Field of view 324x324 mm; Slice index 8; 512x512; CT slice; Liver 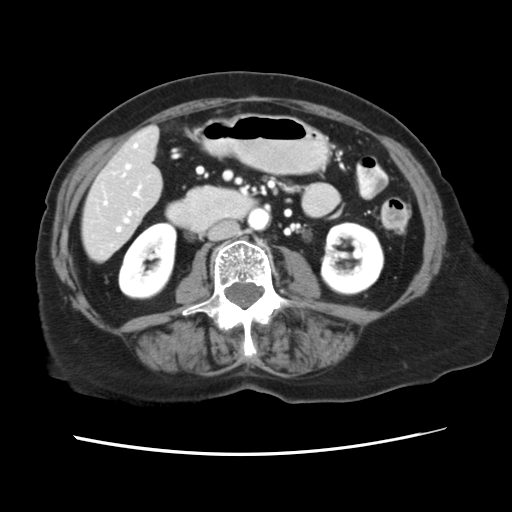
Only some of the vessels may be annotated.
<segmentation>
  <hepatic_vessel>{"x1": 133, "y1": 185, "x2": 140, "y2": 197}, {"x1": 124, "y1": 212, "x2": 131, "y2": 222}, {"x1": 116, "y1": 227, "x2": 120, "y2": 231}, {"x1": 125, "y1": 164, "x2": 130, "y2": 169}, {"x1": 111, "y1": 244, "x2": 112, "y2": 247}, {"x1": 133, "y1": 144, "x2": 136, "y2": 148}, {"x1": 123, "y1": 172, "x2": 125, "y2": 176}, {"x1": 104, "y1": 202, "x2": 107, "y2": 205}, {"x1": 136, "y1": 212, "x2": 138, "y2": 213}</hepatic_vessel>
</segmentation>